Computed tomography. Field of view 400 mm wide, 0.70 mm slice spacing. 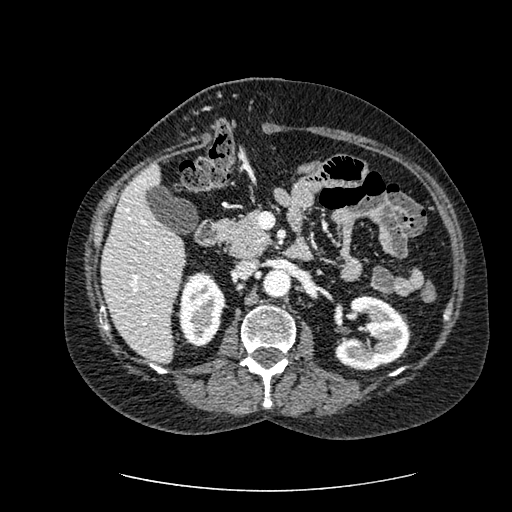 The liver is at (left=101, top=163, right=184, bottom=362). 2 kidney regions appear at (left=335, top=296, right=408, bottom=369), (left=180, top=273, right=224, bottom=345).